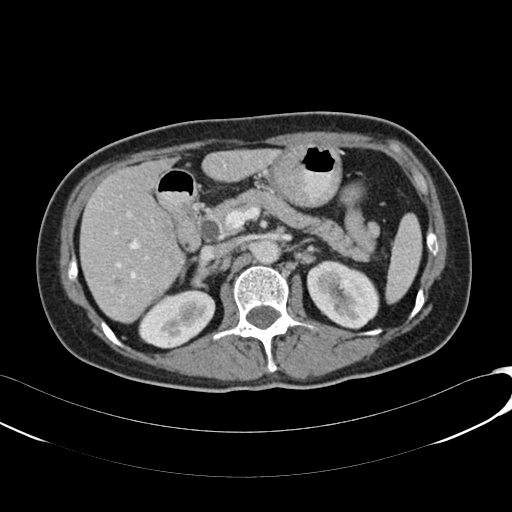 CT
Liver: left=80, top=157, right=184, bottom=322; left=201, top=149, right=281, bottom=181.
Kidney: left=140, top=291, right=214, bottom=347; left=308, top=262, right=377, bottom=327.
Focal liver lesion: left=151, top=289, right=160, bottom=300; left=115, top=279, right=123, bottom=286; left=163, top=223, right=172, bottom=236.